Slice 79 of 155. Brain.
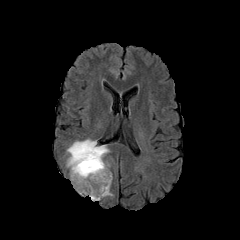
FLAIR MRI.
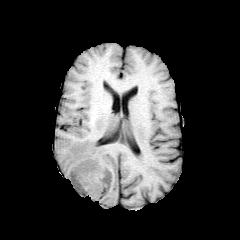
T1-weighted MRI.
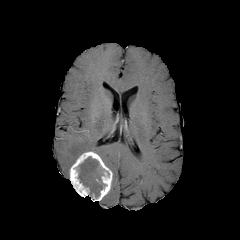
Same slice, post-contrast T1-weighted magnetic resonance.
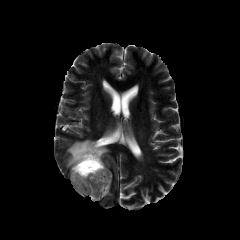
T2-weighted MR image.
The edema is located at 66 139 109 167. The enhancing tumor is at 70 151 112 201. The non-enhancing tumor core is bounded by 77 156 102 196.